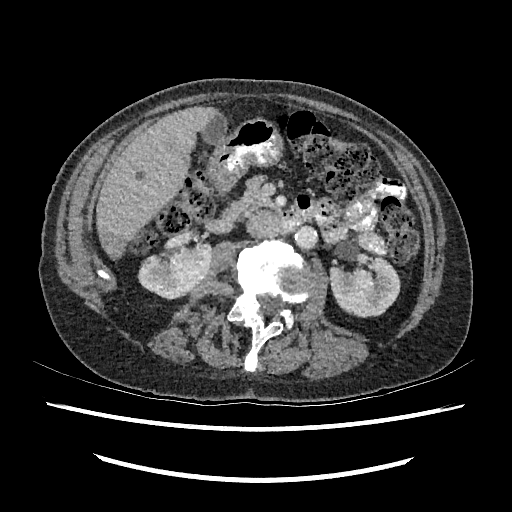 Liver, CT image

{"kidney": ["x1=330, y1=254, x2=399, y2=316", "x1=139, y1=244, x2=212, y2=298"], "liver": ["x1=98, y1=106, x2=216, y2=259"], "hepatic_lesion": ["x1=106, y1=233, x2=127, y2=250"]}